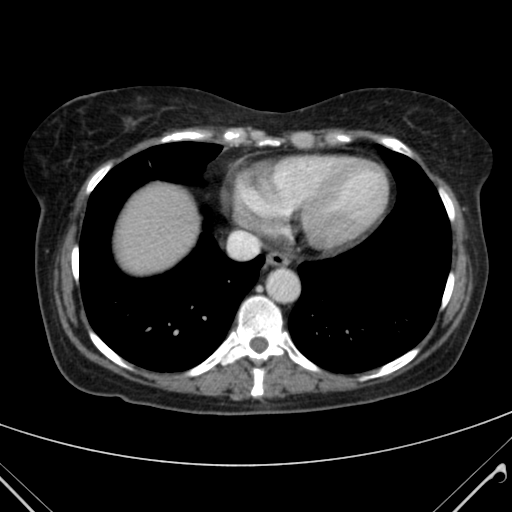
512x512 px, Computed tomography
<segmentation>
  <liver><bbox>117, 187, 194, 272</bbox></liver>
</segmentation>